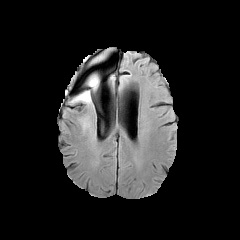
FLAIR MRI.
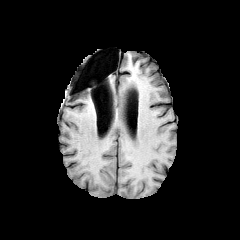
T1-weighted MRI.
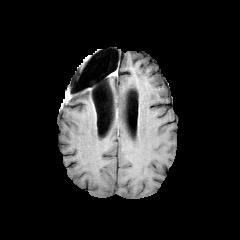
Post-contrast T1-weighted MRI of the same slice.
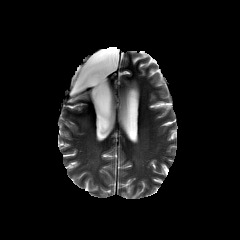
T2-weighted MR image of the same slice.
Head
{
  "edema": [
    "bbox(71, 75, 99, 105)"
  ]
}